FLAIR MR.
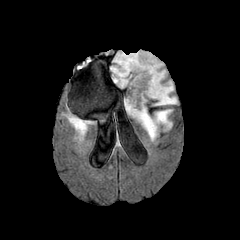
T1-weighted magnetic resonance.
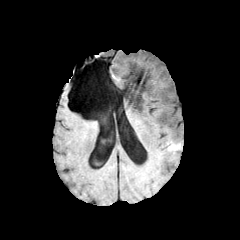
Post-contrast T1-weighted MRI.
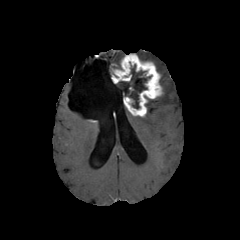
T2-weighted MR.
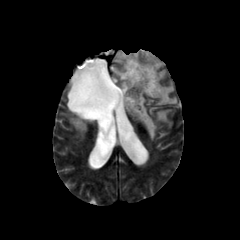
Image size 240x240 | Head
non-enhancing tumor core: 119,65,149,109 | enhancing tumor: 112,54,161,115 | edema: 137,50,178,105; 74,119,89,131; 110,51,125,74; 130,109,172,140